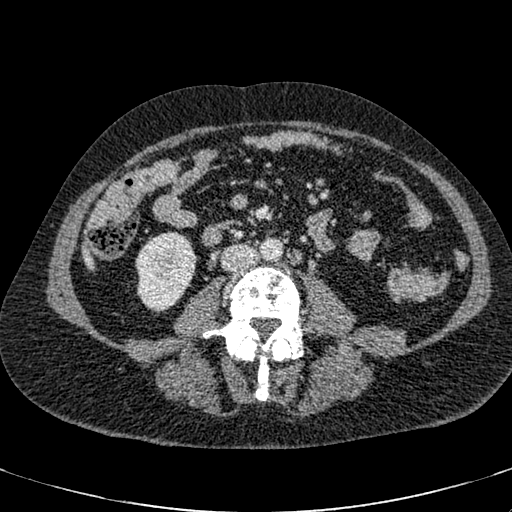 CT scan slice.

kidney:
  - [136, 233, 195, 310]
liver:
  - [81, 242, 96, 271]